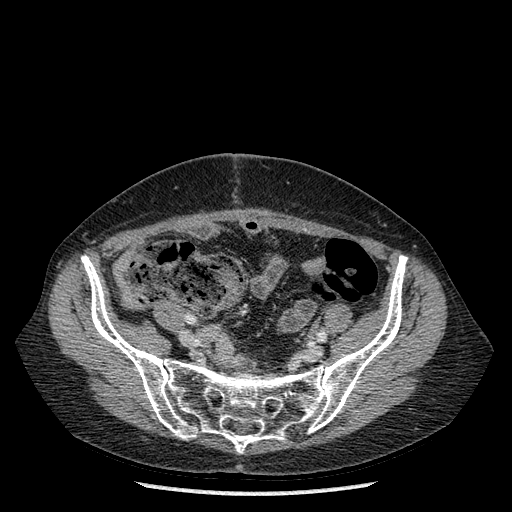
Computed tomography
The bone is at 81,255,407,453.